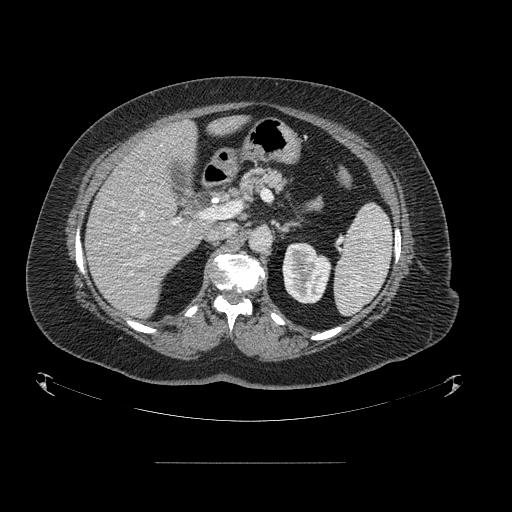

Abdomen. CT.
Pancreas = <box>241,168,287,193</box>.